CT image; Image size 512x512
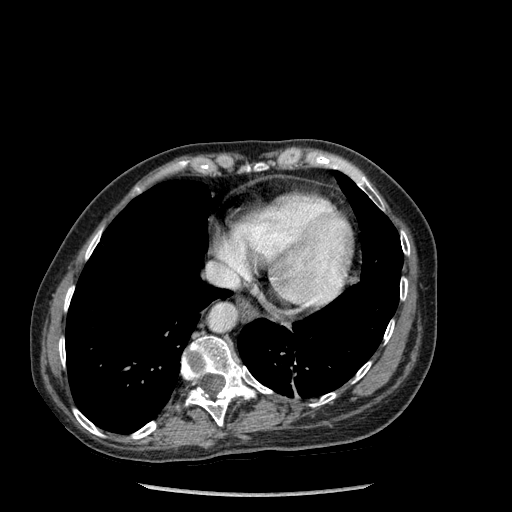
2 lung regions appear at l=65, t=180, r=230, b=433; l=238, t=171, r=402, b=398. 13 bone regions are bounded by l=181, t=336, r=272, b=426; l=352, t=362, r=371, b=383; l=131, t=421, r=156, b=439; l=64, t=286, r=74, b=311; l=309, t=392, r=335, b=407; l=58, t=337, r=65, b=366; l=400, t=277, r=407, b=300; l=400, t=230, r=410, b=255; l=254, t=163, r=267, b=170; l=73, t=409, r=104, b=436; l=331, t=159, r=384, b=210; l=384, t=320, r=394, b=343; l=85, t=229, r=101, b=259.